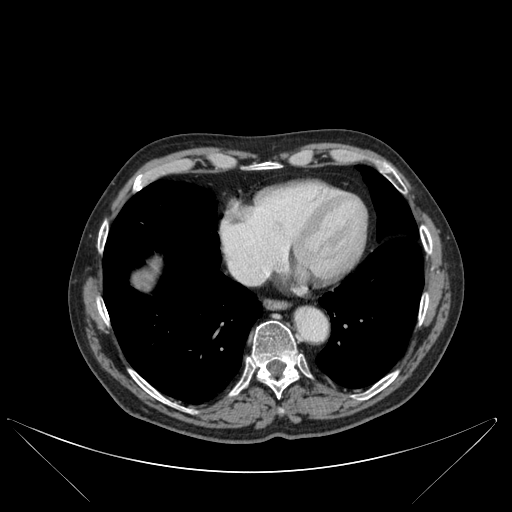

Computed tomography

{"lung": ["rect(316, 165, 423, 388)", "rect(103, 180, 262, 403)"], "liver": ["rect(135, 271, 151, 289)"], "bone": ["rect(129, 370, 172, 405)", "rect(384, 166, 398, 181)", "rect(230, 321, 310, 398)", "rect(251, 163, 280, 169)", "rect(419, 294, 428, 323)", "rect(98, 221, 107, 251)", "rect(359, 371, 397, 399)", "rect(97, 300, 108, 323)", "rect(133, 174, 146, 190)", "rect(420, 226, 432, 253)"]}